FLAIR MRI.
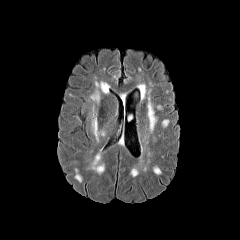
T1-weighted MR image.
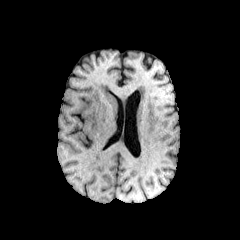
Post-contrast T1-weighted MRI.
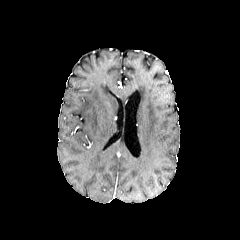
T2-weighted MR image.
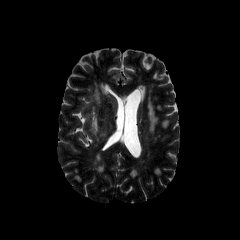
Brain
{"edema": ["92, 118, 98, 142"]}